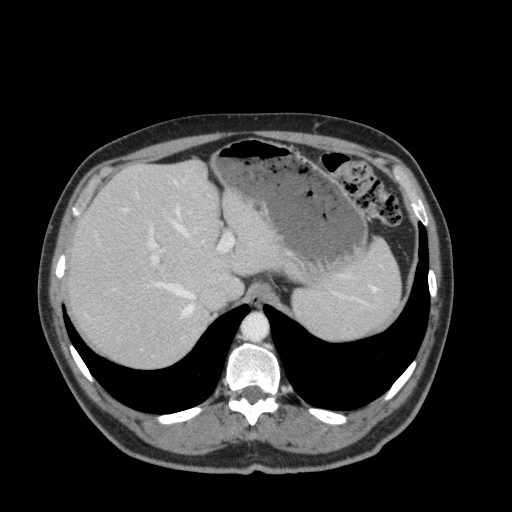
CT, Image size 512x512
<segmentation>
  <liver>(68, 162, 310, 366), (312, 236, 401, 340)</liver>
</segmentation>